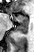 MRI slice. Anterior hippocampus: [x1=10, y1=14, x2=27, y2=21].
Posterior hippocampus: [x1=15, y1=22, x2=27, y2=35].